Image width 438 mm | CT slice

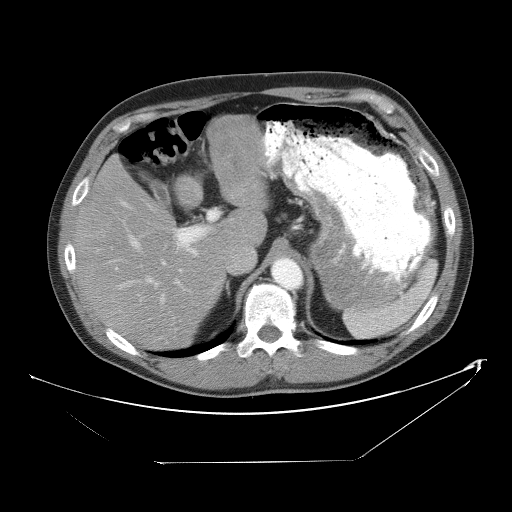

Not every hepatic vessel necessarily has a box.
Hepatic vessel: (187, 246, 196, 254), (129, 235, 139, 249), (139, 295, 142, 299), (175, 281, 176, 283), (179, 269, 181, 271), (160, 294, 164, 302), (146, 277, 158, 286), (179, 284, 188, 290), (183, 231, 202, 237), (115, 267, 117, 269), (120, 201, 128, 207), (162, 262, 165, 264).